Slice 103/155. Field of view 240 mm wide, 1.00 mm slice spacing.
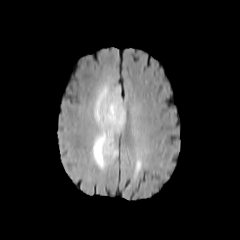
FLAIR MR.
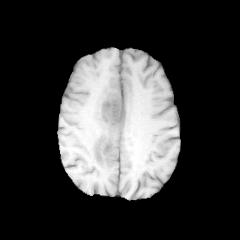
T1-weighted magnetic resonance.
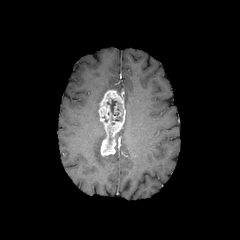
Same slice, post-contrast T1-weighted magnetic resonance.
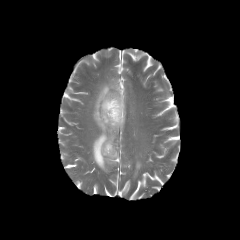
T2-weighted MR image.
<segmentation>
  <enhancing_tumor><box>98,90,125,156</box></enhancing_tumor>
  <non-enhancing_tumor_core><box>107,99,120,115</box></non-enhancing_tumor_core>
  <edema><box>92,83,122,171</box></edema>
</segmentation>